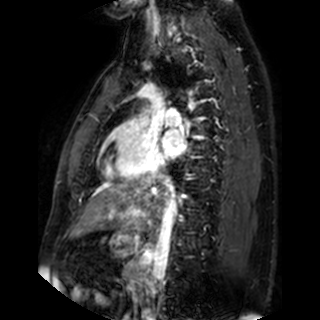 Heart, MR image, 320x320 px

Left atrium — (162, 129, 185, 158).